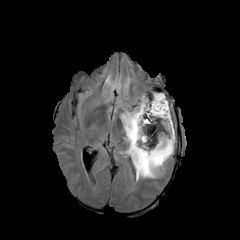
FLAIR MRI.
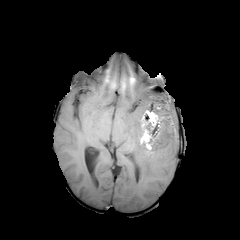
T1-weighted magnetic resonance.
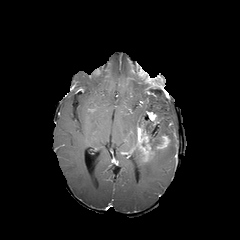
Post-contrast T1-weighted MRI.
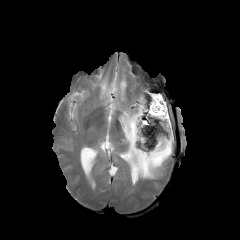
Same slice, T2-weighted magnetic resonance.
Edema — [x1=101, y1=80, x2=175, y2=181].
Enhancing tumor — [x1=137, y1=128, x2=146, y2=141], [x1=157, y1=136, x2=169, y2=148], [x1=122, y1=146, x2=135, y2=155], [x1=140, y1=148, x2=151, y2=161].
Non-enhancing tumor core — [x1=137, y1=110, x2=169, y2=157].